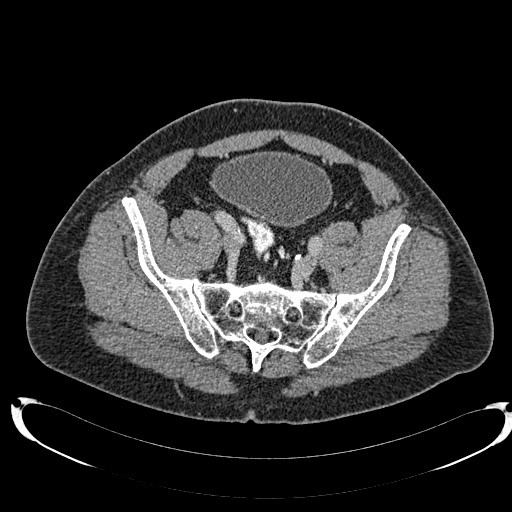

CT scan slice, 512x512 px
Segmented structures:
- urinary bladder: {"x1": 212, "y1": 151, "x2": 331, "y2": 227}